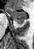

Medial temporal lobe, MR image
• anterior hippocampus: 8,8,26,20
• posterior hippocampus: 16,21,23,24